FLAIR MRI.
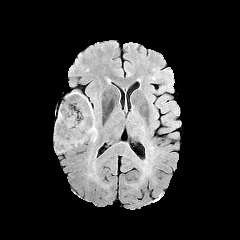
T1-weighted magnetic resonance.
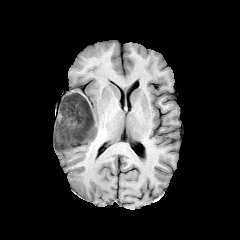
Post-contrast T1-weighted MR.
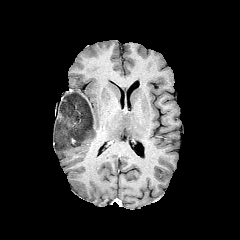
T2-weighted MR image.
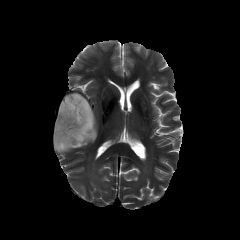
non-enhancing_tumor_core:
  - bbox=[55, 94, 95, 151]
edema:
  - bbox=[84, 98, 96, 131]
  - bbox=[58, 94, 69, 115]